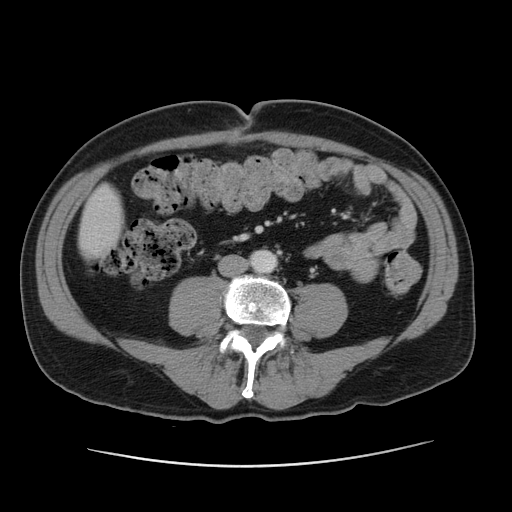
CT slice
The liver is bounded by box(79, 187, 122, 253).